Slice 163/299; CT

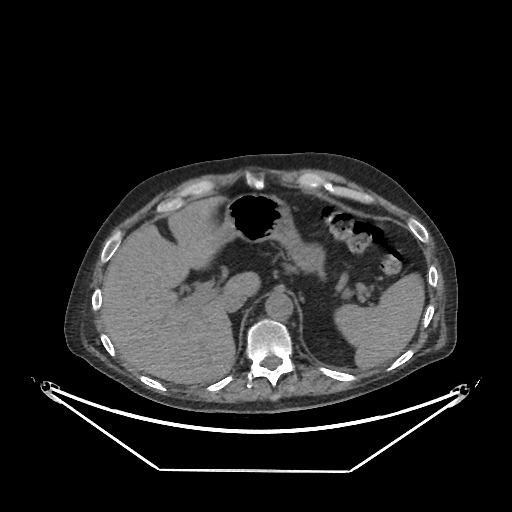 The liver appears at x1=96 y1=198 x2=259 y2=383.